Slice index 334 | CT scan slice | Image width 335 mm | Abdomen

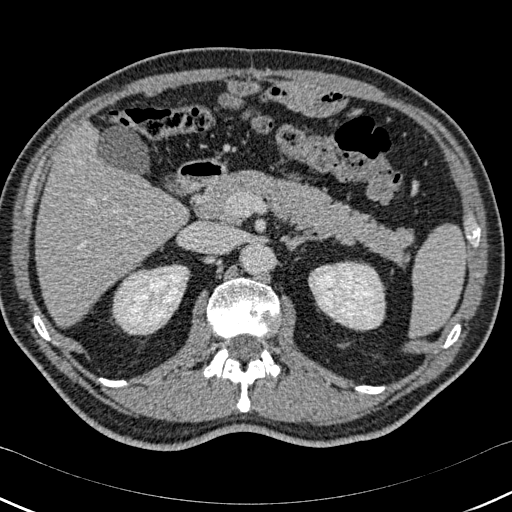 The liver is bounded by bbox=[35, 125, 188, 325]. 7 bone regions are located at bbox=[467, 228, 479, 244]; bbox=[207, 278, 279, 338]; bbox=[203, 348, 279, 411]; bbox=[444, 325, 460, 347]; bbox=[34, 316, 49, 339]; bbox=[99, 378, 126, 386]; bbox=[356, 386, 384, 393]. 2 kidney regions are located at bbox=[309, 262, 384, 329]; bbox=[114, 265, 187, 334].